FLAIR MR.
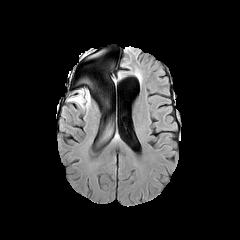
T1-weighted MR image.
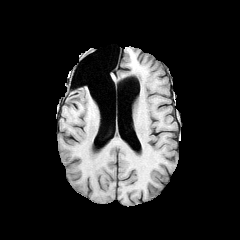
Post-contrast T1-weighted MR.
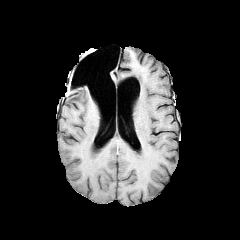
T2-weighted magnetic resonance.
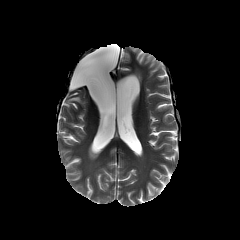
240x240 px
The edema is at region(68, 89, 90, 110).